Field of view 400x400 mm, Liver, Computed tomography

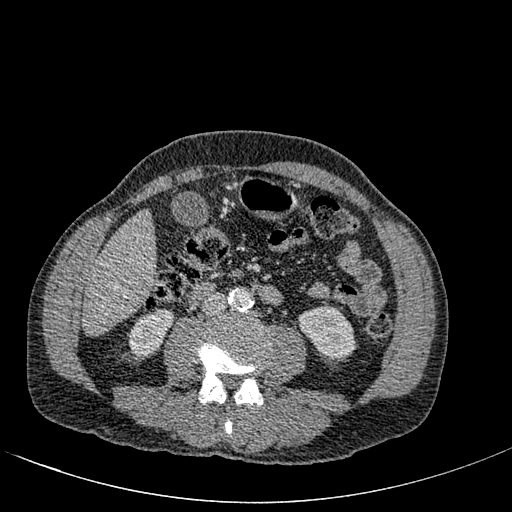

Segmented structures:
* kidney: l=129, t=309, r=173, b=358; l=299, t=306, r=354, b=359
* liver: l=82, t=210, r=155, b=333